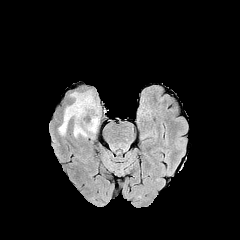
FLAIR MR image.
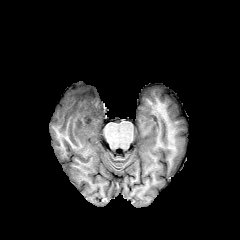
T1-weighted MR image.
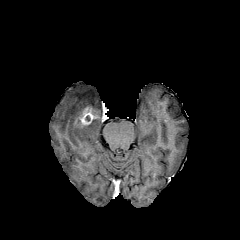
Same slice, post-contrast T1-weighted MR image.
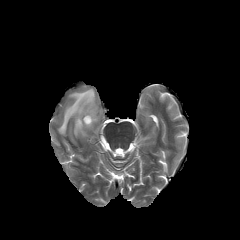
T2-weighted magnetic resonance.
Brain, 240x240 px
Edema: bounding box <bbox>86, 118, 99, 133</bbox>, <bbox>58, 90, 100, 137</bbox>.
Enhancing tumor: bounding box <bbox>79, 107, 99, 125</bbox>.